512x512 px. CT. Slice index 20.
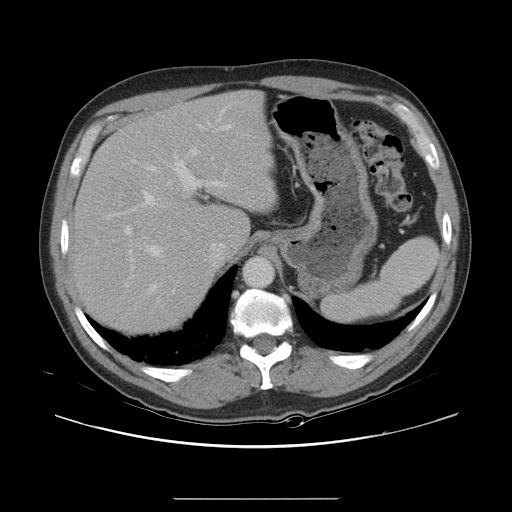 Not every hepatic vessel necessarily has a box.
• hepatic vessel (top 15 of 20): x1=129 y1=250 x2=134 y2=278, x1=190 y1=148 x2=197 y2=154, x1=95 y1=241 x2=98 y2=244, x1=212 y1=125 x2=231 y2=132, x1=167 y1=181 x2=171 y2=185, x1=147 y1=246 x2=161 y2=256, x1=144 y1=163 x2=155 y2=171, x1=148 y1=285 x2=156 y2=293, x1=216 y1=105 x2=230 y2=122, x1=174 y1=154 x2=178 y2=162, x1=124 y1=226 x2=132 y2=234, x1=198 y1=121 x2=209 y2=129, x1=132 y1=160 x2=135 y2=163, x1=108 y1=191 x2=157 y2=217, x1=202 y1=181 x2=226 y2=186